CT image | Field of view 409 mm wide, 5.00 mm slice spacing | Image size 512x512 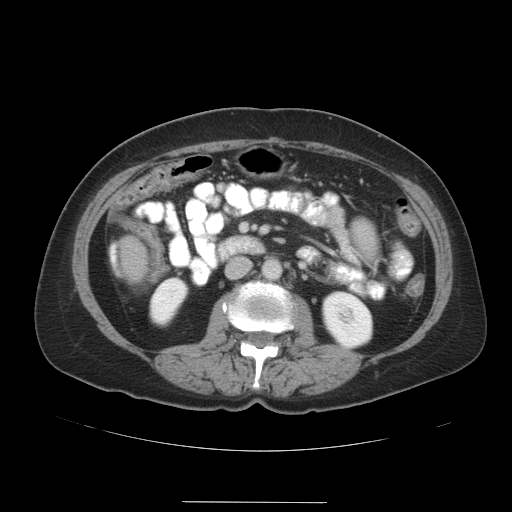

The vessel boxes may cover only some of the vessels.
Hepatic vessel: bounding box x1=123 y1=239 x2=127 y2=241.